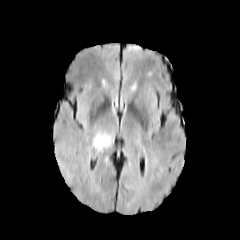
FLAIR MRI.
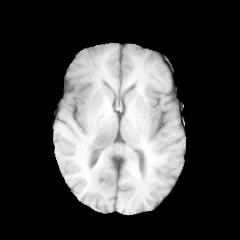
Same slice, T1-weighted MR image.
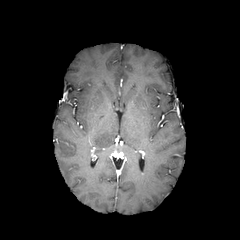
Post-contrast T1-weighted MR.
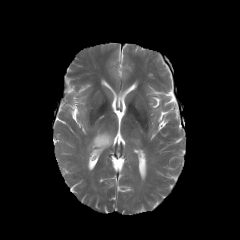
Same slice, T2-weighted MRI.
240x240 px
Edema: bbox=[92, 132, 111, 148].